Head.
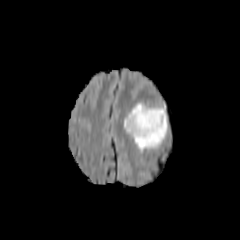
FLAIR MR.
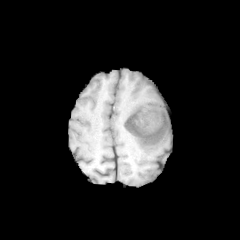
Same slice, T1-weighted MR.
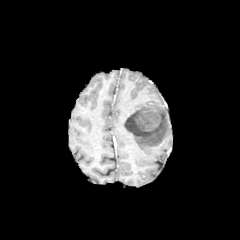
Post-contrast T1-weighted magnetic resonance.
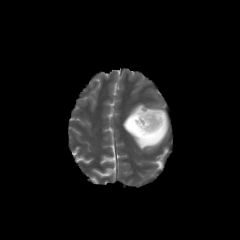
T2-weighted magnetic resonance.
Non-enhancing tumor core: <bbox>125, 108, 162, 137</bbox>.
Edema: <bbox>124, 102, 170, 150</bbox>.